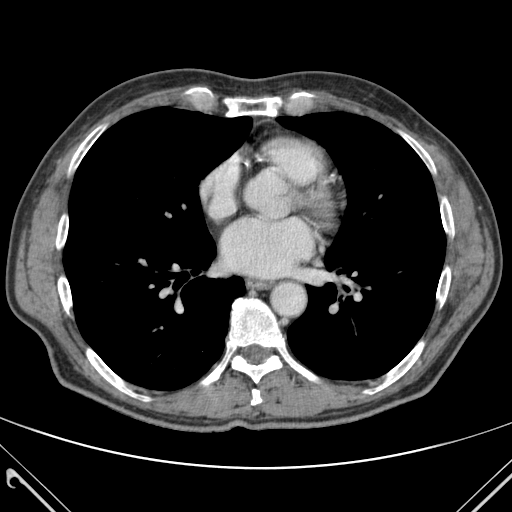

CT slice, Thorax
Annotated regions:
• bone: 56,215,68,256; 365,342,423,394; 436,267,450,305; 202,298,316,384; 87,349,148,400; 402,134,435,171; 222,92,313,116; 58,273,71,312; 251,389,261,404; 69,125,106,171; 186,88,218,98; 440,198,453,235; 232,356,281,382
• lung: 63,107,252,390; 278,112,445,380